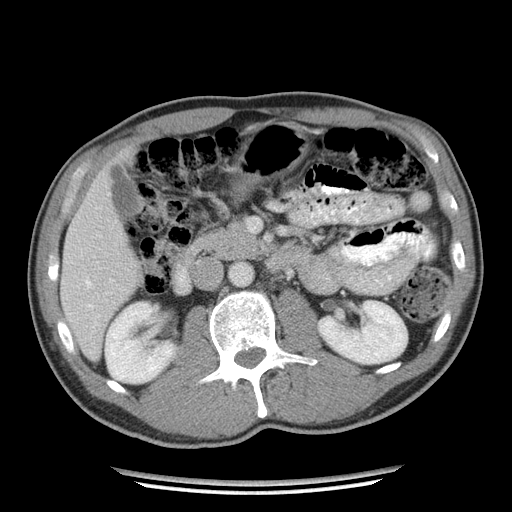

Computed tomography

pancreas: left=200, top=222, right=256, bottom=258